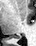

Medial temporal lobe. Image size 36x46. Magnetic resonance. The posterior hippocampus is located at box(14, 36, 19, 38).